CT scan slice. Slice index 51.
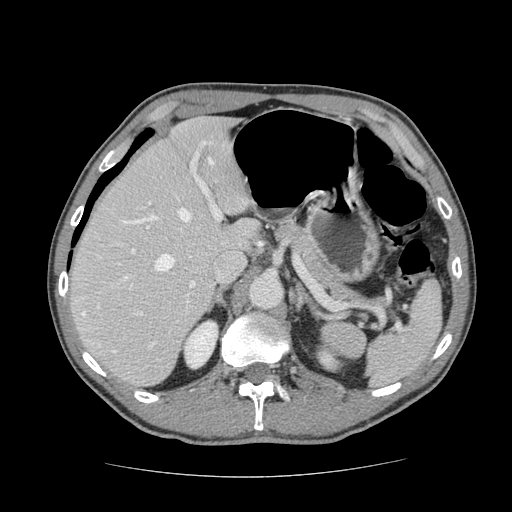
The pancreas is bounded by bbox=[271, 220, 390, 313].